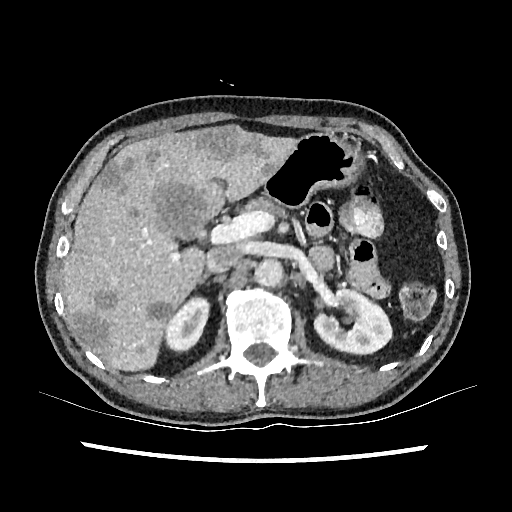 512x512 px | Abdomen | Computed tomography
2 liver regions are bounded by left=238, top=128, right=252, bottom=147; left=64, top=131, right=297, bottom=370. 10 hepatic lesion regions are located at left=153, top=181, right=207, bottom=238; left=136, top=345, right=145, bottom=353; left=145, top=147, right=160, bottom=164; left=186, top=127, right=270, bottom=165; left=96, top=157, right=134, bottom=193; left=146, top=301, right=173, bottom=320; left=94, top=291, right=117, bottom=310; left=72, top=311, right=112, bottom=355; left=261, top=163, right=278, bottom=177; left=129, top=207, right=139, bottom=217. 2 kidney regions appear at left=314, top=287, right=394, bottom=358; left=166, top=299, right=208, bottom=349.